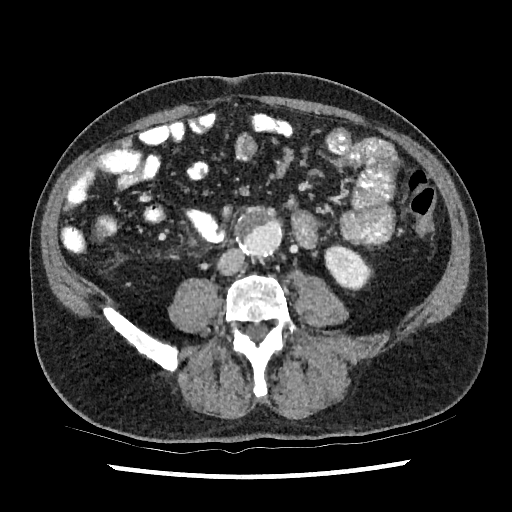

CT scan slice

kidney: <bbox>331, 253, 369, 288</bbox>